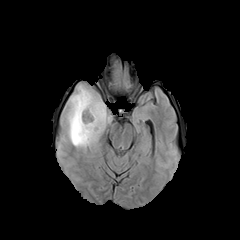
FLAIR MR image.
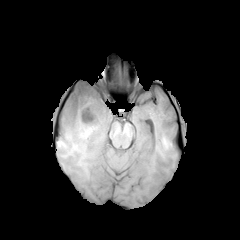
T1-weighted MR.
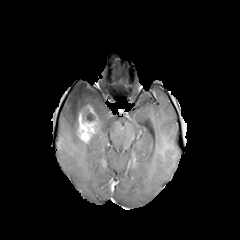
Post-contrast T1-weighted MR of the same slice.
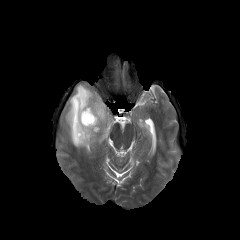
T2-weighted magnetic resonance.
Brain. 240x240.
Non-enhancing tumor core: bounding box box(80, 106, 99, 126).
Enhancing tumor: bounding box box(77, 113, 99, 143).
Edema: bounding box box(57, 144, 63, 158); box(61, 84, 112, 150).